Thorax; CT scan slice 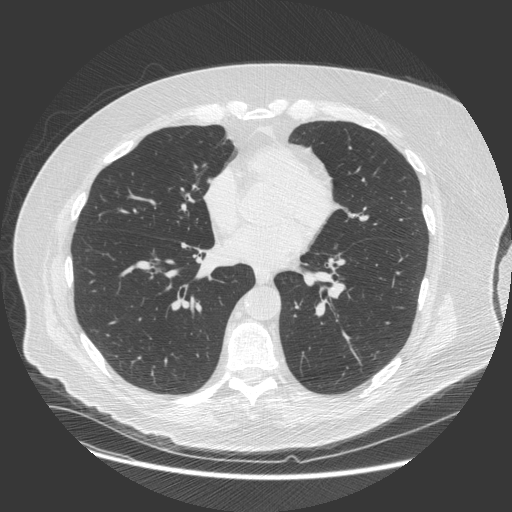
Lung tumor: bounding box 107,265,122,275.